240x240 | Slice index 131
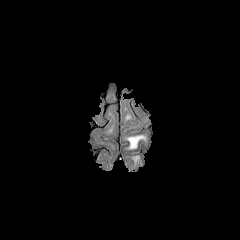
FLAIR magnetic resonance.
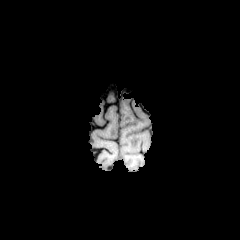
T1-weighted MR image.
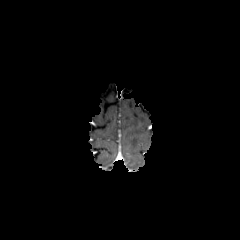
Same slice, post-contrast T1-weighted magnetic resonance.
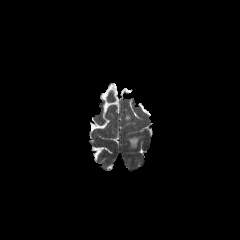
T2-weighted magnetic resonance of the same slice.
Edema at left=129, top=138, right=139, bottom=147.